Image width 460 mm | Computed tomography 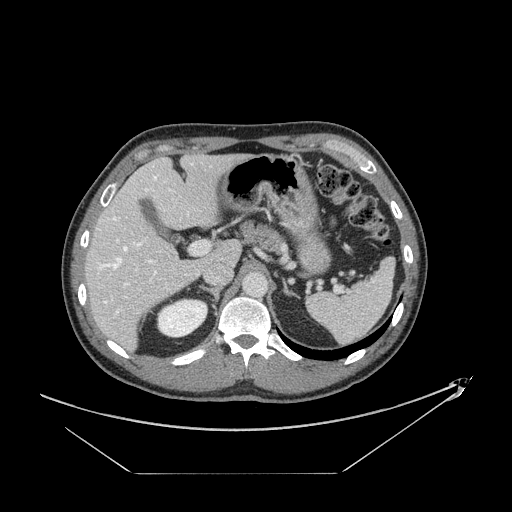

pancreas: 238,221,285,253